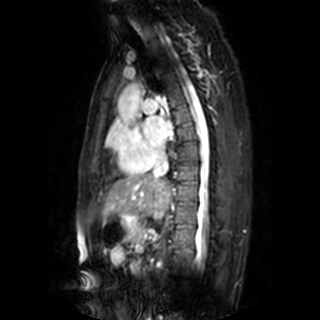

Heart. MRI.

{
  "left_atrium": [
    "x1=143, y1=115, x2=172, y2=147"
  ]
}